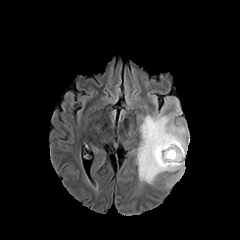
FLAIR MRI.
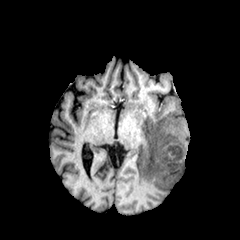
T1-weighted MRI.
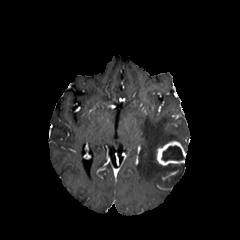
Same slice, post-contrast T1-weighted MR.
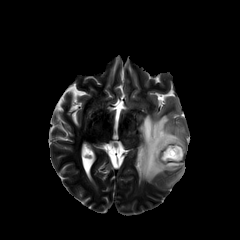
T2-weighted MR image of the same slice.
{
  "edema": [
    "<bbox>167, 167, 185, 187</bbox>",
    "<bbox>137, 115, 189, 183</bbox>"
  ],
  "non-enhancing_tumor_core": [
    "<bbox>161, 145, 184, 161</bbox>"
  ],
  "enhancing_tumor": [
    "<bbox>157, 141, 186, 165</bbox>"
  ]
}